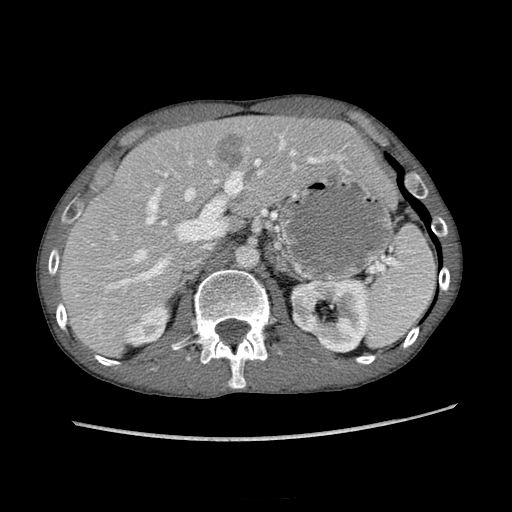

CT. Abdomen. 2 kidney regions appear at box(292, 280, 369, 351); box(127, 307, 164, 343). The liver lies within box(57, 118, 378, 354). The liver lesion is located at box(217, 134, 245, 166).